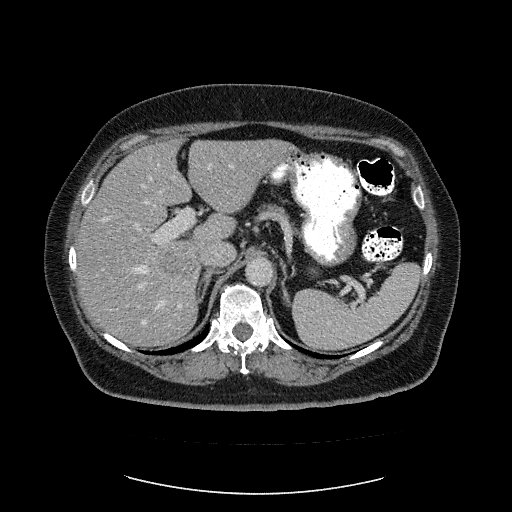
CT scan slice, 512x512, Liver

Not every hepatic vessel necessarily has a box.
15 hepatic vessel regions appear at [x1=142, y1=185, x2=145, y2=187], [x1=139, y1=283, x2=145, y2=288], [x1=230, y1=164, x2=234, y2=167], [x1=146, y1=201, x2=148, y2=203], [x1=158, y1=301, x2=163, y2=306], [x1=135, y1=224, x2=139, y2=228], [x1=178, y1=303, x2=180, y2=307], [x1=142, y1=320, x2=146, y2=324], [x1=172, y1=176, x2=175, y2=178], [x1=209, y1=164, x2=212, y2=167], [x1=101, y1=217, x2=109, y2=221], [x1=133, y1=265, x2=147, y2=272], [x1=152, y1=208, x2=196, y2=243], [x1=274, y1=163, x2=284, y2=171], [x1=149, y1=176, x2=151, y2=179]. The liver tumor is located at [x1=159, y1=238, x2=199, y2=277].